FLAIR MRI.
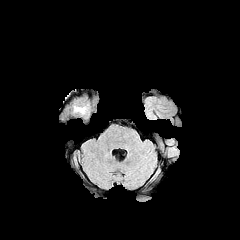
T1-weighted magnetic resonance.
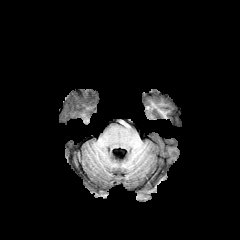
Post-contrast T1-weighted MR.
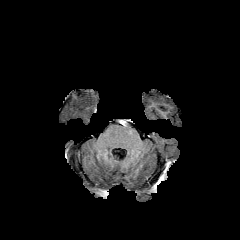
T2-weighted MR.
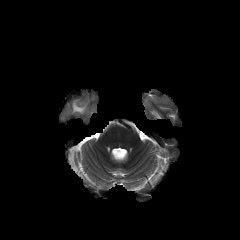
edema: rect(73, 104, 89, 115)